Slice index 10, Magnetic resonance, Medial temporal lobe
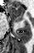

Anterior hippocampus: left=8, top=4, right=24, bottom=22.